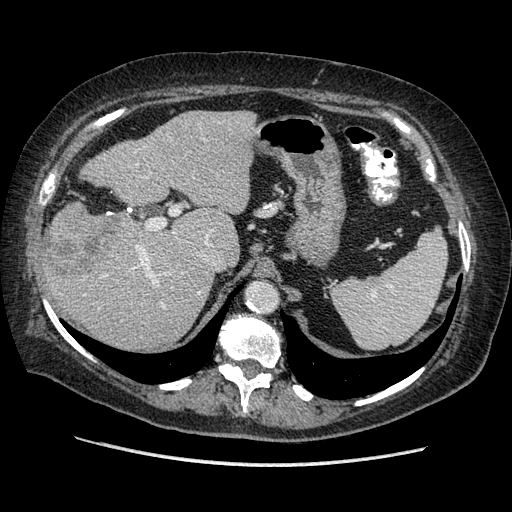
CT slice.

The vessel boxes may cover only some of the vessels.
- hepatic vessel: 136,245,156,284; 169,203,180,215; 147,217,165,229
- liver tumor: 49,208,119,277